CT | Slice 308 of 455

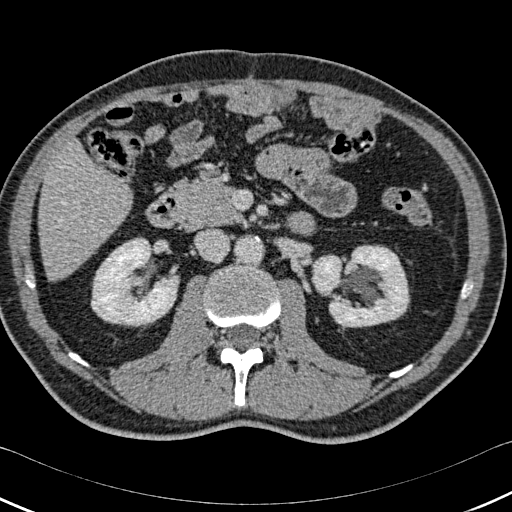

6 bone regions are located at (x1=26, y1=279, x2=34, y2=287), (x1=69, y1=353, x2=87, y2=365), (x1=221, y1=348, x2=262, y2=406), (x1=205, y1=268, x2=280, y2=327), (x1=390, y1=365, x2=411, y2=377), (x1=462, y1=284, x2=472, y2=296). The liver is located at (x1=39, y1=145, x2=132, y2=278). 3 kidney regions are bounded by (x1=92, y1=239, x2=177, y2=325), (x1=313, y1=256, x2=340, y2=294), (x1=329, y1=246, x2=408, y2=326).